Slice 67/117, CT image

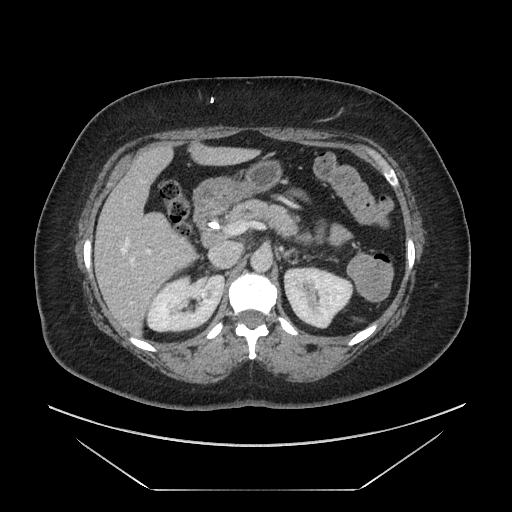
{
  "pancreas": [
    "230 201 296 234"
  ]
}